Image size 512x512. Liver. Computed tomography. 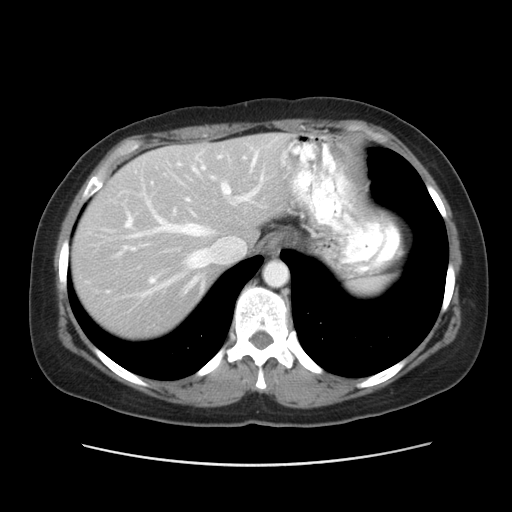

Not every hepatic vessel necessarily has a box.
{
  "partial": true,
  "hepatic_vessel": {
    "n_total": 18,
    "boxes": [
      "(left=201, top=166, right=204, bottom=169)",
      "(left=149, top=277, right=155, bottom=282)",
      "(left=222, top=182, right=230, bottom=193)",
      "(left=188, top=250, right=210, bottom=267)",
      "(left=186, top=197, right=189, bottom=200)",
      "(left=218, top=155, right=221, bottom=157)",
      "(left=177, top=164, right=180, bottom=165)",
      "(left=123, top=246, right=134, bottom=249)",
      "(left=243, top=157, right=245, bottom=158)",
      "(left=236, top=189, right=257, bottom=201)",
      "(left=192, top=167, right=198, bottom=172)",
      "(left=125, top=212, right=132, bottom=227)",
      "(left=130, top=202, right=204, bottom=236)",
      "(left=250, top=151, right=257, bottom=171)",
      "(left=187, top=276, right=198, bottom=288)"
    ]
  }
}